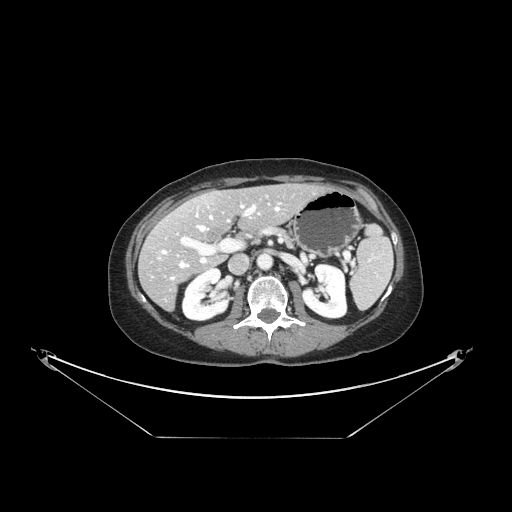 Computed tomography
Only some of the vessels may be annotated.
Hepatic vessel = bbox=[198, 226, 204, 230]; bbox=[276, 208, 277, 209]; bbox=[201, 257, 205, 262]; bbox=[246, 206, 255, 213].